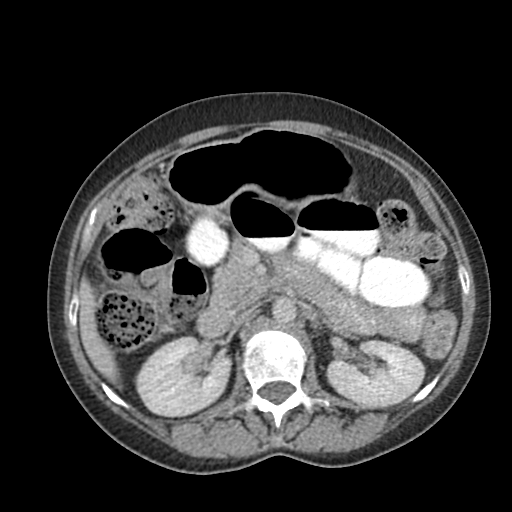

Computed tomography
colon tumor: (119,264,172,299)